Abdomen, CT scan slice

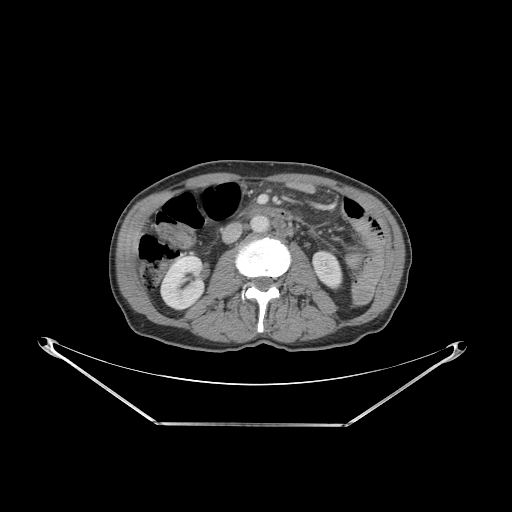
Bone at x1=237, y1=238, x2=289, y2=278; x1=242, y1=282, x2=281, y2=331.
Kidney at x1=161, y1=256, x2=203, y2=308; x1=313, y1=252, x2=340, y2=286.